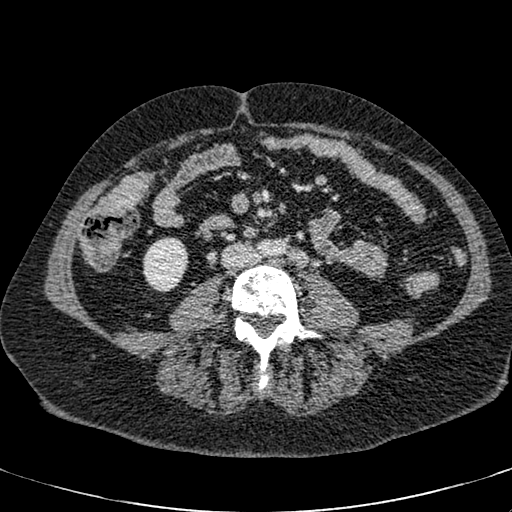

CT image
{
  "kidney": [
    "144 238 187 291"
  ]
}